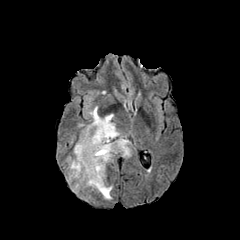
FLAIR MR.
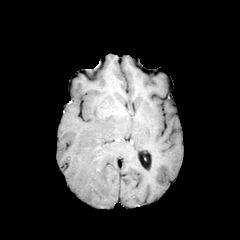
T1-weighted MRI.
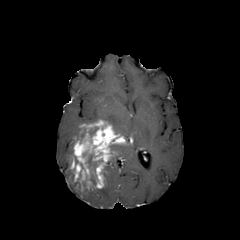
Post-contrast T1-weighted MRI of the same slice.
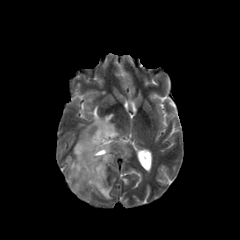
T2-weighted MRI of the same slice.
Head.
Non-enhancing tumor core = (left=87, top=154, right=97, bottom=185), (left=88, top=127, right=98, bottom=136).
Enhancing tumor = (left=70, top=119, right=128, bottom=191).
Edema = (left=71, top=182, right=80, bottom=193), (left=86, top=106, right=119, bottom=132), (left=90, top=179, right=112, bottom=199), (left=114, top=145, right=130, bottom=157), (left=66, top=169, right=73, bottom=184), (left=66, top=156, right=72, bottom=168).